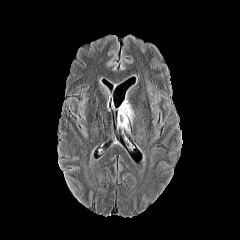
FLAIR magnetic resonance.
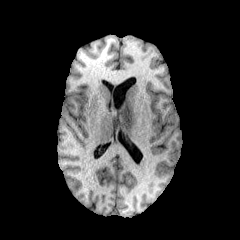
Same slice, T1-weighted MRI.
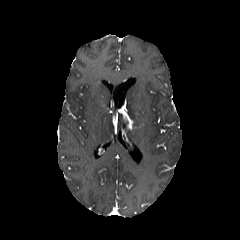
Post-contrast T1-weighted MR.
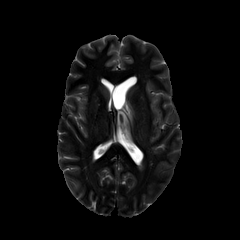
T2-weighted MR of the same slice.
{"enhancing_tumor": ["[118, 98, 133, 130]"]}